CT; Slice index 414; Abdomen

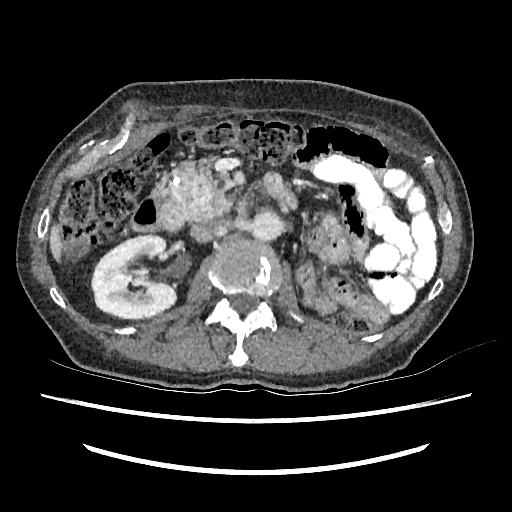
Kidney at x1=92, y1=235, x2=175, y2=318.
Liver at x1=50, y1=226, x2=60, y2=258.